Slice 158/243 | 512x512 | CT image

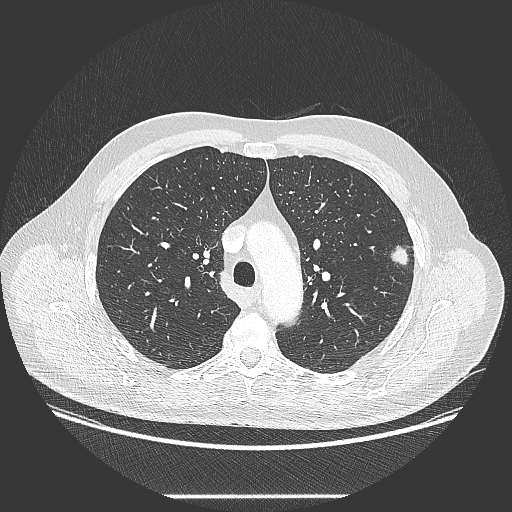 Lung tumor — bbox(389, 244, 410, 266).